CT slice 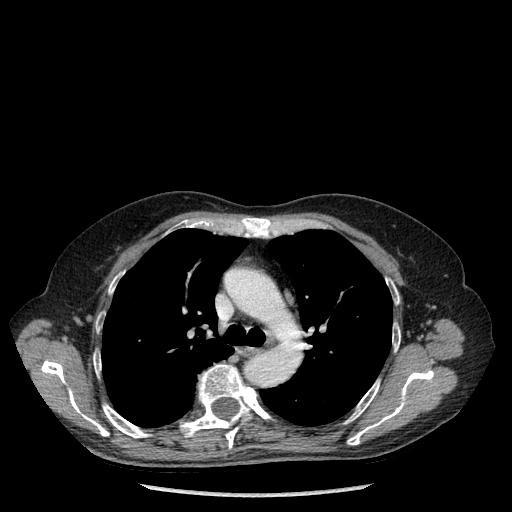 Bone: bbox(93, 354, 101, 376); bbox(385, 277, 399, 304); bbox(344, 380, 379, 423); bbox(392, 323, 400, 351); bbox(108, 275, 118, 293); bbox(179, 220, 195, 227); bbox(347, 370, 433, 445); bbox(168, 364, 270, 448); bbox(41, 359, 109, 436); bbox(233, 217, 280, 237); bbox(96, 316, 102, 332); bbox(102, 404, 151, 438).
Lung: bbox(260, 230, 392, 425); bbox(102, 228, 264, 427).